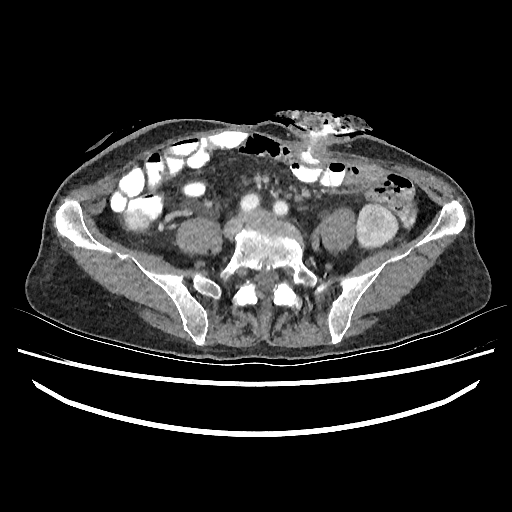

CT image
• kidney: bbox(125, 216, 141, 229); bbox(385, 254, 405, 263); bbox(357, 205, 397, 246)